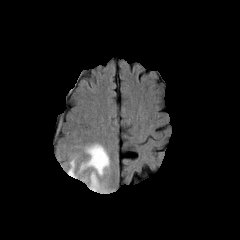
FLAIR MR image.
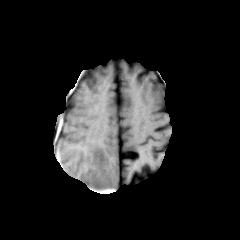
Same slice, T1-weighted magnetic resonance.
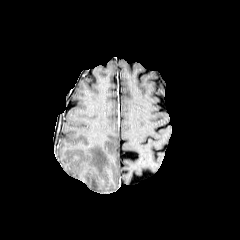
Post-contrast T1-weighted MRI.
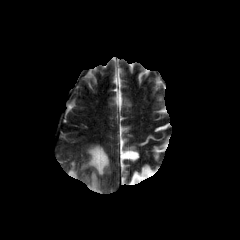
Same slice, T2-weighted MRI.
edema:
  - bbox(68, 144, 109, 190)